Slice index 39 | CT image 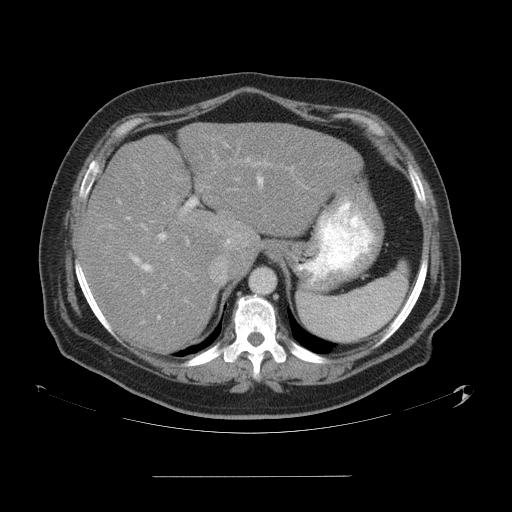 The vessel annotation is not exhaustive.
Hepatic vessel at [186,237,188,244], [130,254,151,271], [246,158,249,161], [141,290,144,293], [118,200,120,202], [185,300,187,301], [127,217,129,219], [184,198,197,210], [157,315,159,318], [158,233,165,240], [200,188,202,190], [257,176,263,187], [253,162,260,166].
Liver tumor at [216,225,245,251].